512x512; CT slice; Field of view 335 mm wide, 1.00 mm slice spacing; Slice index 14 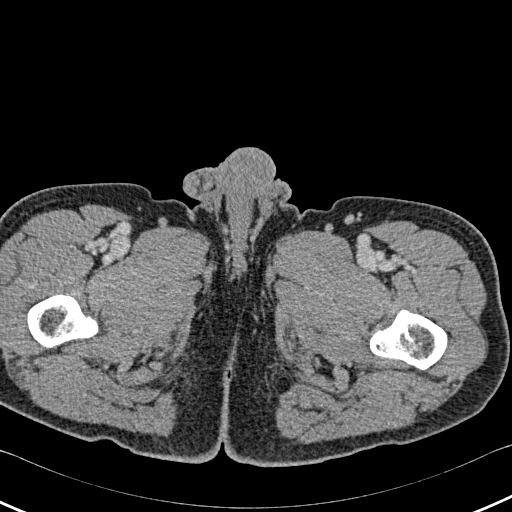 Segmented structures:
- bone: 28:295:97:346, 370:310:446:369